Slice 86/155, Image width 240 mm
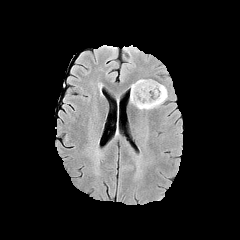
FLAIR MRI.
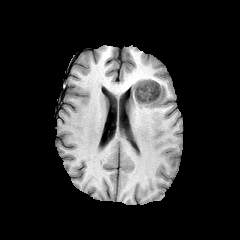
T1-weighted magnetic resonance of the same slice.
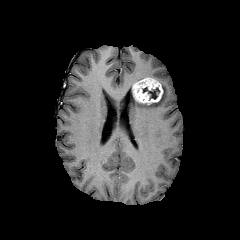
Post-contrast T1-weighted magnetic resonance of the same slice.
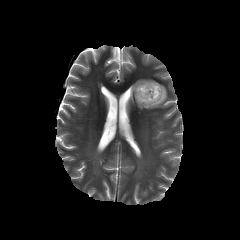
T2-weighted magnetic resonance of the same slice.
The non-enhancing tumor core lies within [141,86,160,100]. The edema is at [129,84,167,109]. The enhancing tumor is located at [132,77,162,102].